FLAIR MR.
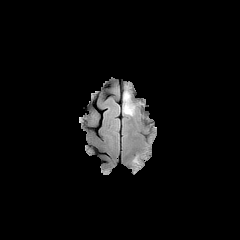
T1-weighted MRI.
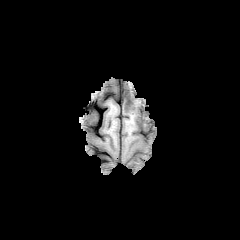
Post-contrast T1-weighted MRI.
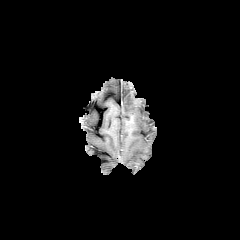
T2-weighted magnetic resonance.
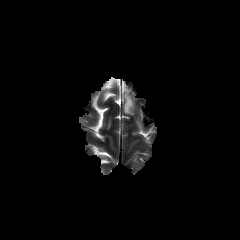
240x240 px.
Edema at [132,154,139,168], [122,90,133,115].